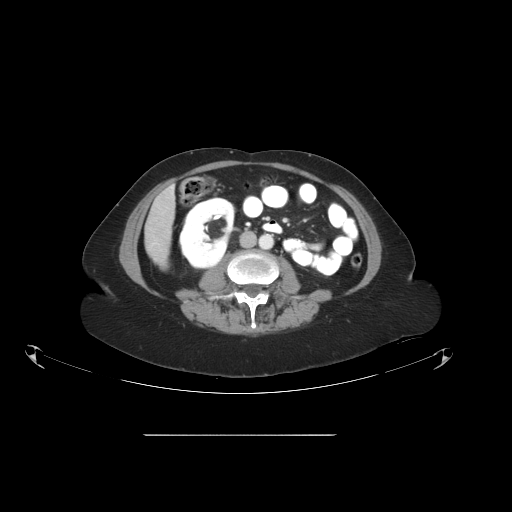
Image size 512x512 | Computed tomography
The colon tumor is located at [179, 177, 205, 203].